MR. Medial temporal lobe. 38x48 px.

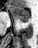
Posterior hippocampus = (21, 20, 27, 21).
Anterior hippocampus = (9, 5, 29, 19).